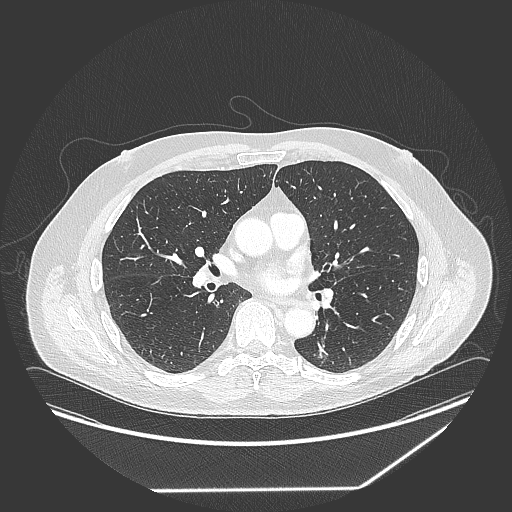

Computed tomography, Image size 512x512
The lung tumor lies within 316, 350, 327, 358.